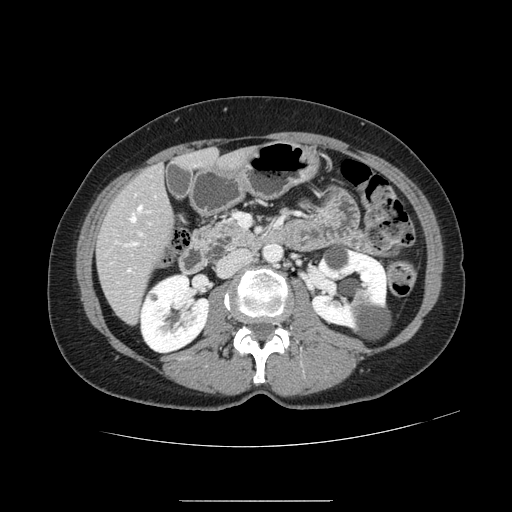
CT slice

The pancreatic tumor lies within region(206, 236, 231, 263). The pancreas is bounded by region(192, 218, 264, 257).